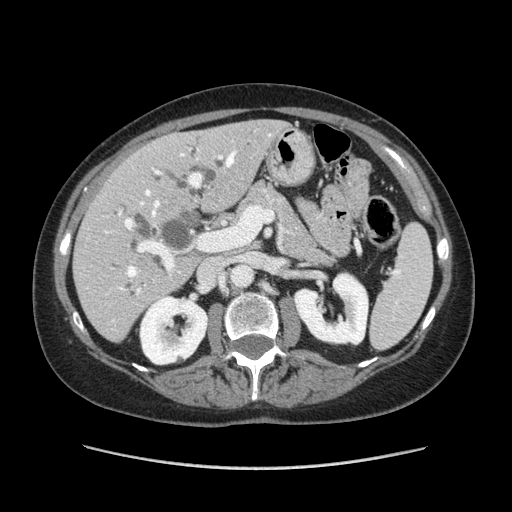 Computed tomography; Image size 512x512
{"pancreas": ["235,178,341,269"]}